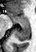 Image size 36x52, MR image

Annotated regions:
- anterior hippocampus: rect(8, 14, 29, 24)
- posterior hippocampus: rect(15, 25, 30, 40)